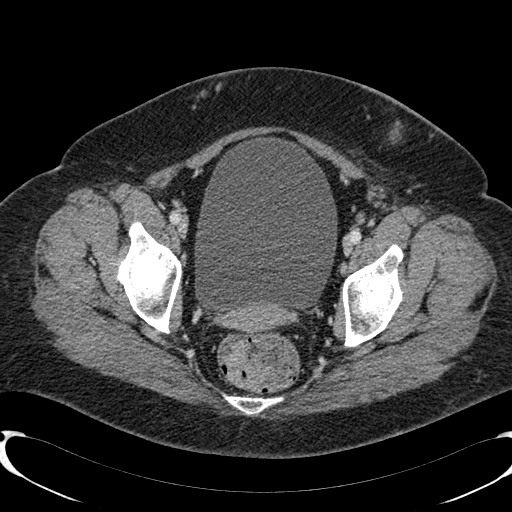

512x512. CT image. Urinary bladder at box=[195, 137, 336, 310].